FLAIR MR image.
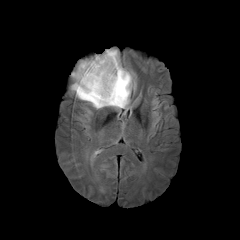
T1-weighted MRI.
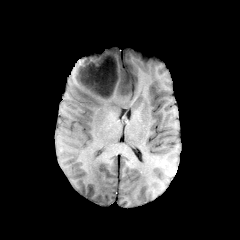
Post-contrast T1-weighted MR image.
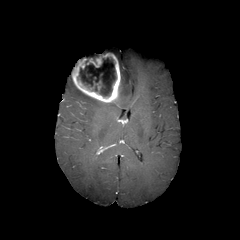
T2-weighted magnetic resonance.
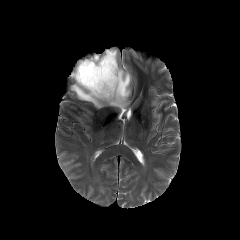
- non-enhancing tumor core: bbox(77, 51, 116, 96)
- edema: bbox(70, 48, 135, 114)
- enhancing tumor: bbox(89, 57, 101, 67); bbox(72, 53, 120, 104)